Field of view 350x350 mm. CT. Slice 185/217. 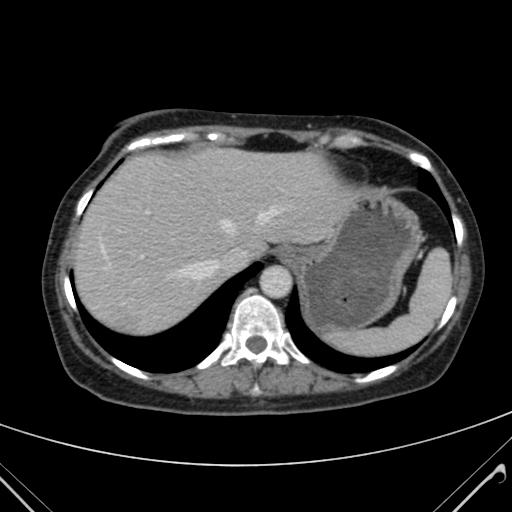 Liver: 75 149 346 333.